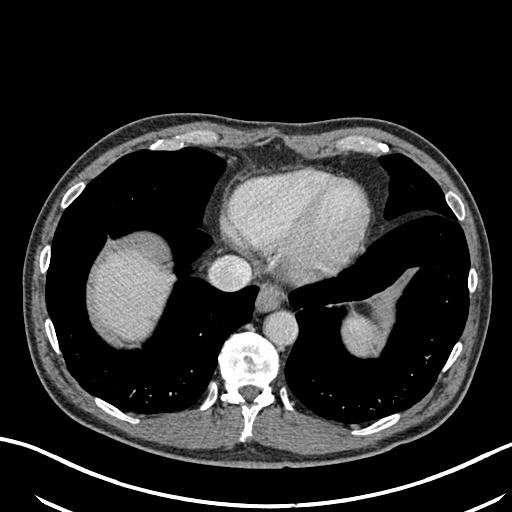 Abdomen, CT scan slice
liver: [x1=93, y1=249, x2=166, y2=335]